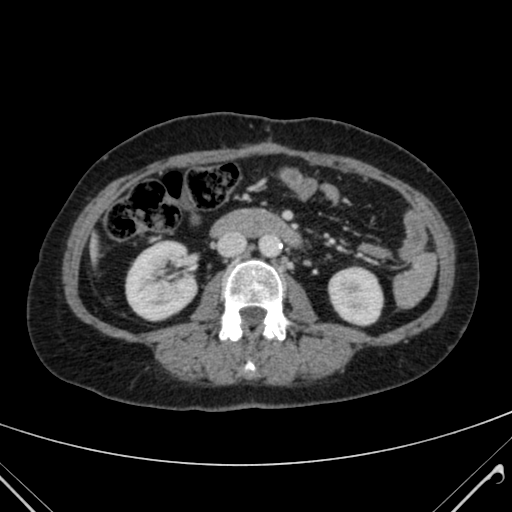 CT image

kidney:
  - 127:242:195:319
  - 330:269:381:323